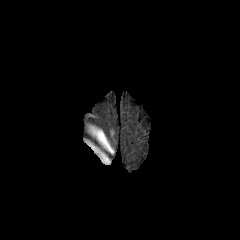
FLAIR MRI.
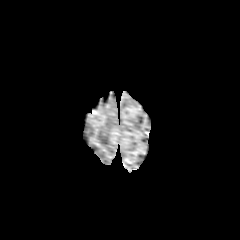
T1-weighted MRI of the same slice.
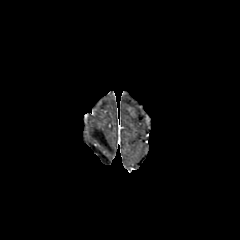
Same slice, post-contrast T1-weighted magnetic resonance.
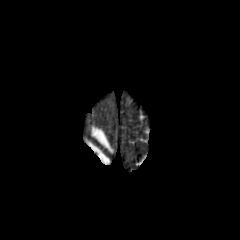
T2-weighted magnetic resonance of the same slice.
Brain
2 edema regions are located at x1=86, y1=140, x2=110, y2=164; x1=90, y1=126, x2=114, y2=153.